Slice 24 of 37. CT scan slice. Field of view 361 mm wide, 5.00 mm slice spacing. 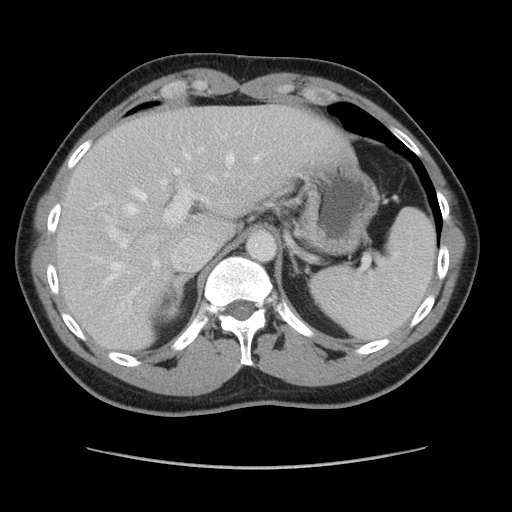
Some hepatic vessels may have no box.
Most prominent 15 of 17 hepatic vessel regions — region(131, 187, 146, 199); region(205, 174, 215, 179); region(220, 133, 226, 137); region(255, 153, 261, 161); region(126, 300, 130, 316); region(154, 258, 159, 266); region(183, 151, 192, 161); region(104, 262, 122, 284); region(105, 216, 108, 220); region(160, 179, 167, 184); region(174, 168, 180, 174); region(223, 152, 234, 177); region(164, 187, 200, 224); region(108, 226, 127, 246); region(123, 203, 137, 214).